Computed tomography. Slice index 379.
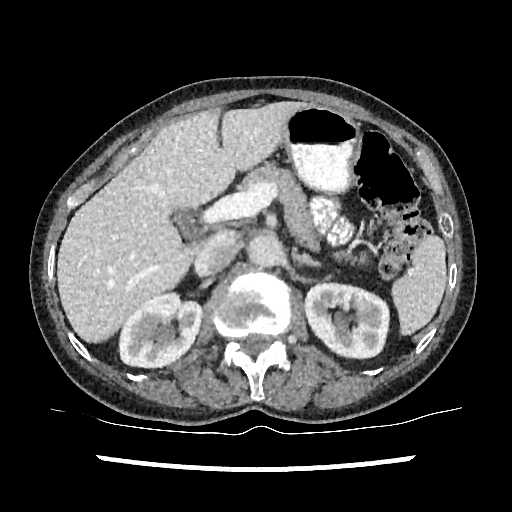 Segmented structures:
• kidney: left=120, top=295, right=201, bottom=369; left=306, top=284, right=388, bottom=357
• liver: left=58, top=102, right=304, bottom=342